Image width 380 mm; Slice index 69; Computed tomography
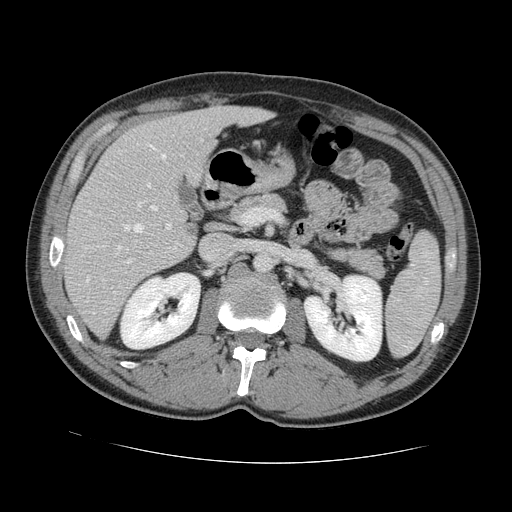 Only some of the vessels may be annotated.
partial: true
hepatic_vessel:
  # 15 of 20 shown
  - box=[96, 245, 102, 246]
  - box=[83, 246, 92, 248]
  - box=[160, 154, 164, 158]
  - box=[151, 206, 155, 209]
  - box=[147, 143, 155, 149]
  - box=[136, 201, 145, 209]
  - box=[166, 223, 170, 227]
  - box=[124, 224, 142, 232]
  - box=[180, 154, 183, 157]
  - box=[117, 246, 120, 251]
  - box=[147, 183, 150, 186]
  - box=[124, 258, 132, 263]
  - box=[86, 211, 90, 214]
  - box=[204, 127, 206, 129]
  - box=[85, 276, 89, 286]